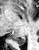
MR image. <segmentation>
  <posterior_hippocampus>13:35:26:44</posterior_hippocampus>
</segmentation>